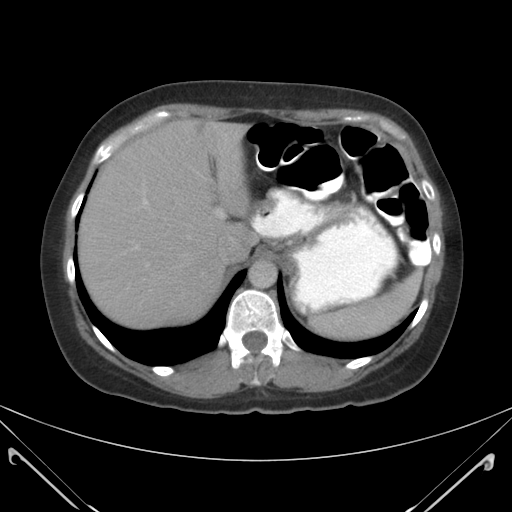 CT scan slice, Abdomen

The spleen appears at x1=311 y1=272 x2=420 y2=340.